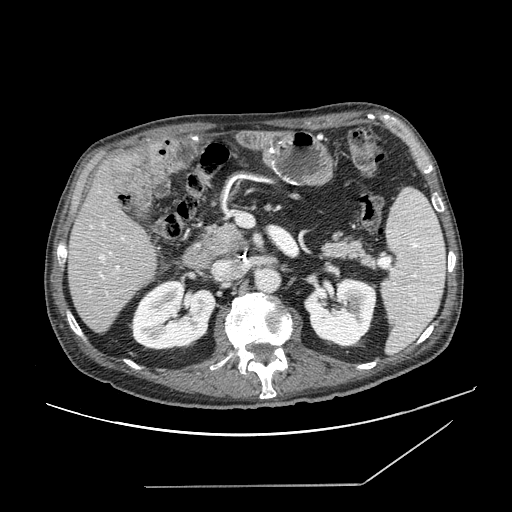

Abdomen. CT slice. 512x512.

2 pancreas regions appear at 324 242 373 266, 208 225 245 254. The pancreatic tumor is bounded by 233 241 242 250.